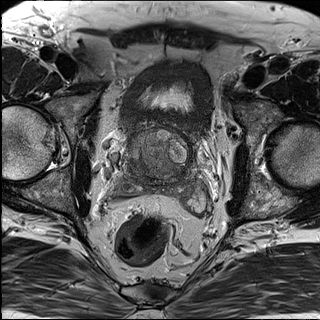
T2-weighted magnetic resonance.
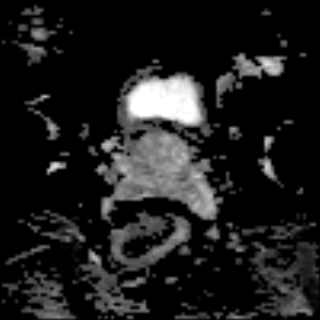
ADC MR image.
Pelvis, Image size 320x320
prostate_transition_zone:
  - 129,131,187,189